Liver; Slice 490/677; CT image
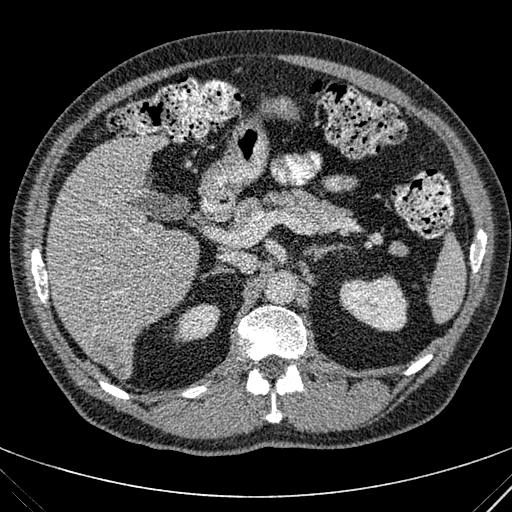 Liver lesion = x1=88 y1=338 x2=130 y2=376.
Liver = x1=46 y1=136 x2=195 y2=376.
Kidney = x1=178 y1=304 x2=219 y2=340, x1=340 y1=276 x2=406 y2=330.